Slice 105 of 155
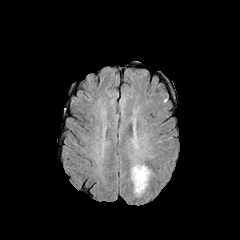
FLAIR MR image.
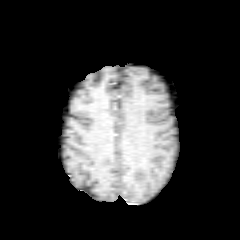
T1-weighted magnetic resonance.
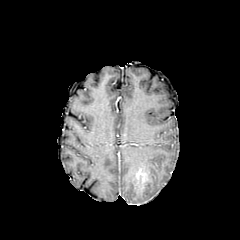
Same slice, post-contrast T1-weighted MRI.
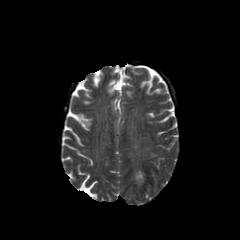
T2-weighted MR image.
<segmentation>
  <edema>[x1=132, y1=165, x2=149, y2=192]</edema>
</segmentation>